Slice index 65; Field of view 400x400 mm; MRI slice; 320x320 px; Cardiac 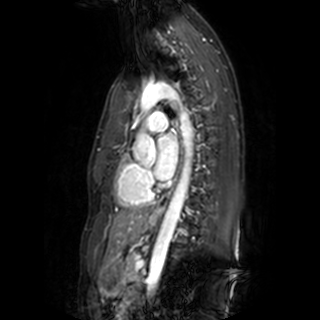 The left atrium appears at bbox=[154, 133, 178, 180].